512x512. Slice 530 of 751. Image width 403 mm. Computed tomography.
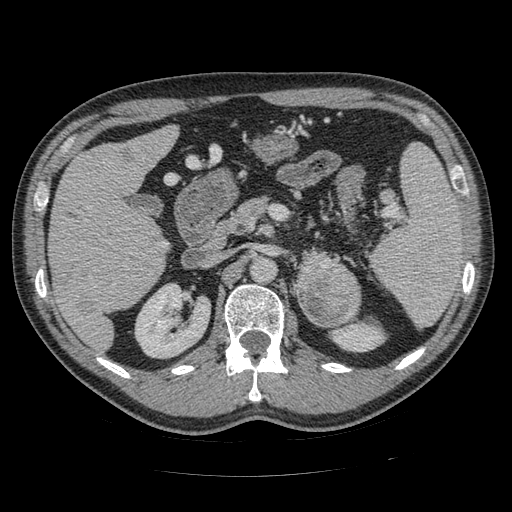
{"pancreas": ["[231, 198, 267, 232]"], "pancreatic_tumor": ["[298, 254, 360, 326]"]}